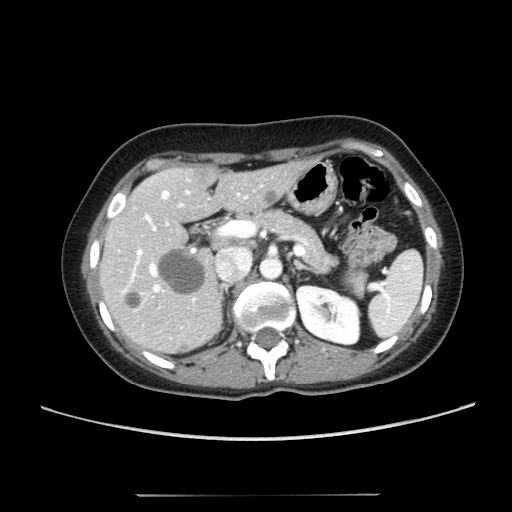 CT image

The kidney lies within (297,287,358,343). The liver is at (99,156,316,355). 5 liver lesion regions are located at (157,248,207,294), (263,189,278,205), (193,167,207,185), (176,344,189,353), (122,289,143,308).